CT slice, 512x512, Slice index 25

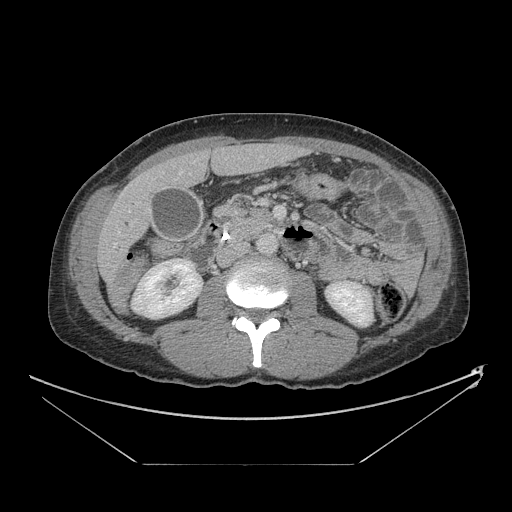

The pancreas lies within box=[214, 195, 283, 243].